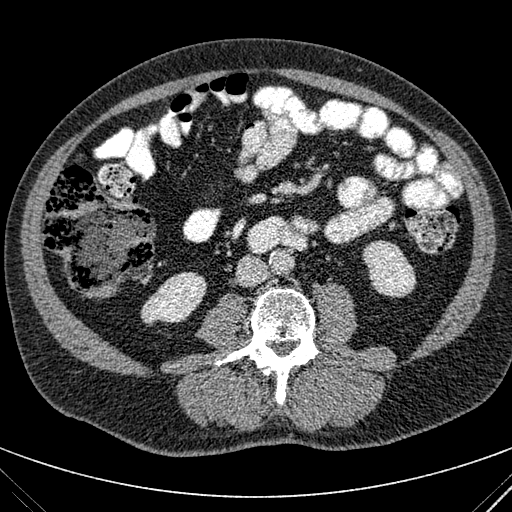

CT slice
Annotated regions:
* kidney: left=363, top=240, right=415, bottom=296; left=141, top=272, right=206, bottom=322